Image size 512x512, CT

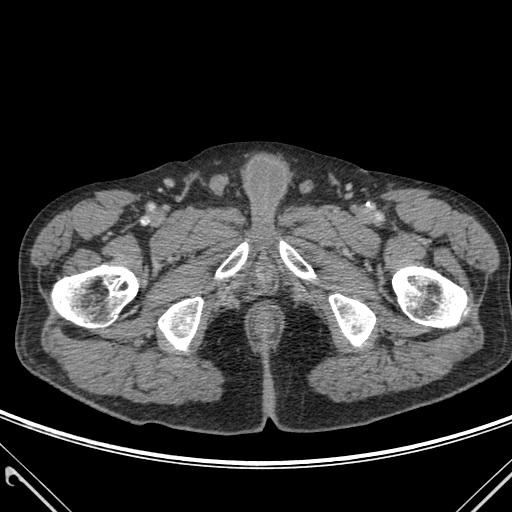

- bone: (52, 265, 138, 327), (216, 242, 248, 278), (280, 241, 315, 279), (329, 294, 375, 346), (158, 297, 203, 349), (392, 266, 466, 327)